CT scan slice, Image size 512x512, Slice 525/856 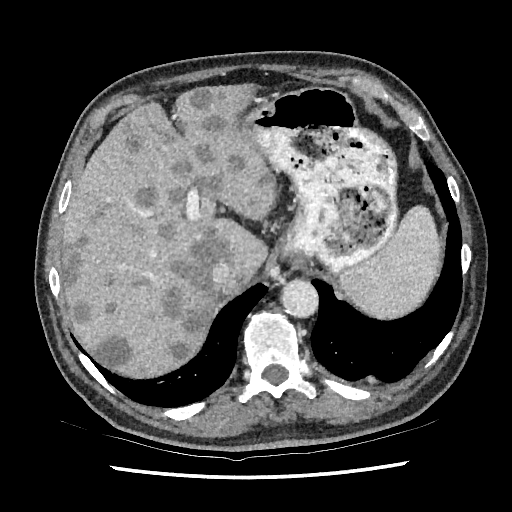
<segmentation partial="true">
  <liver>(61, 84, 274, 376)</liver>
  <focal_liver_lesion shown="15" total="21">(224, 154, 245, 173), (135, 186, 157, 208), (93, 335, 132, 366), (188, 89, 208, 110), (124, 124, 143, 153), (197, 173, 223, 199), (158, 218, 176, 240), (165, 186, 185, 206), (63, 235, 90, 290), (123, 217, 144, 237), (200, 114, 227, 133), (93, 200, 112, 222), (169, 159, 193, 179), (164, 226, 233, 335), (192, 142, 213, 162)</focal_liver_lesion>
</segmentation>